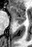
MRI slice; Hippocampus
anterior hippocampus: x1=11 y1=6 x2=25 y2=19 | posterior hippocampus: x1=18 y1=20 x2=24 y2=23